Head
FLAIR magnetic resonance.
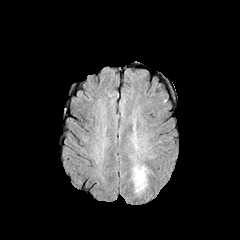
T1-weighted MR image.
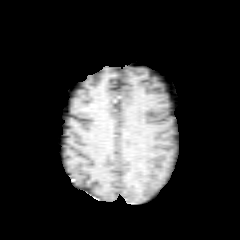
Post-contrast T1-weighted MR image.
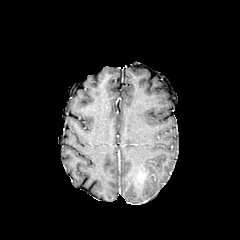
T2-weighted MR image.
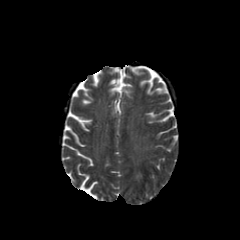
{
  "edema": [
    "[x1=134, y1=167, x2=144, y2=186]"
  ]
}